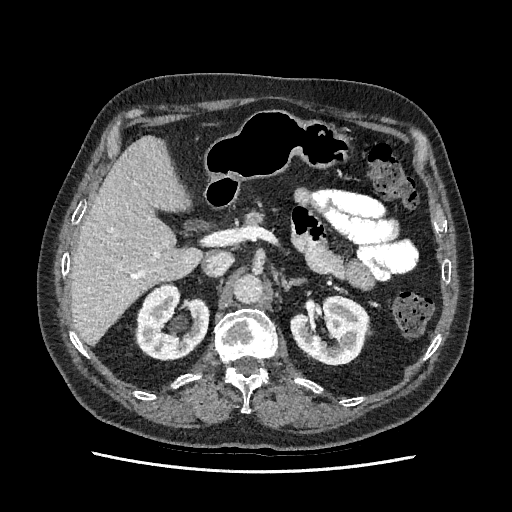
CT slice

kidney:
  - bbox=[291, 296, 367, 364]
  - bbox=[137, 286, 208, 359]
liver:
  - bbox=[72, 136, 202, 345]